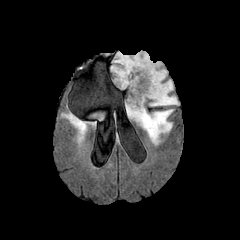
FLAIR MRI.
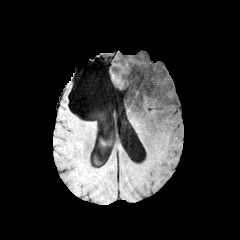
T1-weighted MRI of the same slice.
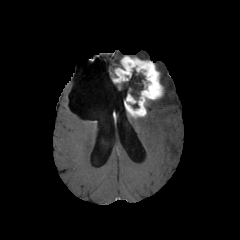
Post-contrast T1-weighted MR image.
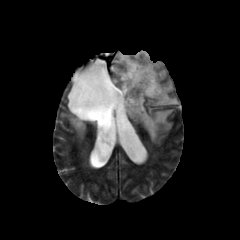
T2-weighted magnetic resonance.
Brain; 240x240
The non-enhancing tumor core lies within bbox=[120, 70, 145, 107]. 6 edema regions are located at bbox=[130, 108, 173, 143]; bbox=[135, 52, 149, 59]; bbox=[94, 112, 104, 119]; bbox=[110, 52, 124, 75]; bbox=[66, 114, 83, 132]; bbox=[149, 62, 178, 106]. The enhancing tumor is at bbox=[113, 56, 163, 116].